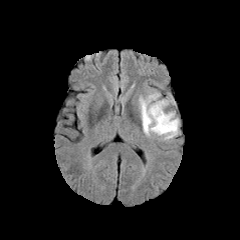
FLAIR MR image.
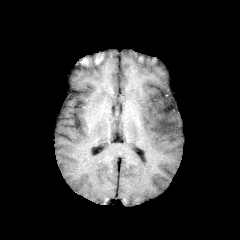
T1-weighted MRI of the same slice.
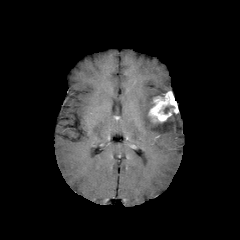
Post-contrast T1-weighted MRI.
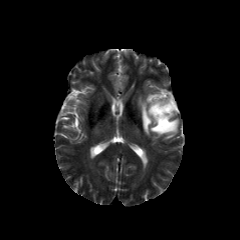
T2-weighted MRI of the same slice.
enhancing_tumor:
  - [x1=147, y1=91, x2=178, y2=123]
edema:
  - [x1=139, y1=92, x2=179, y2=140]